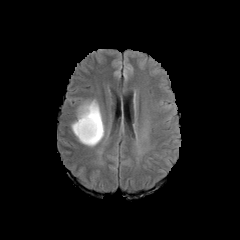
FLAIR MR.
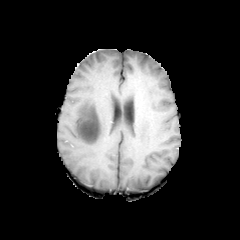
T1-weighted MR image.
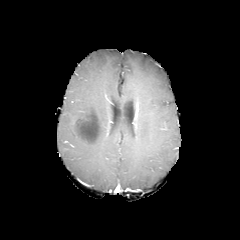
Post-contrast T1-weighted MR.
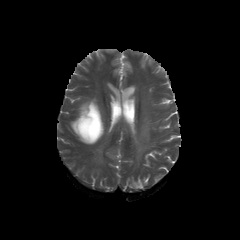
T2-weighted MRI of the same slice.
240x240 px
The edema appears at x1=71, y1=99, x2=107, y2=146. The non-enhancing tumor core lies within x1=80, y1=110, x2=99, y2=139.